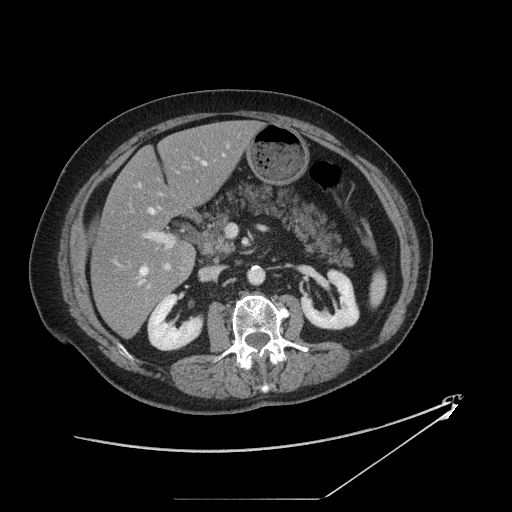

Image size 512x512. Computed tomography.
The pancreas is located at bbox=[194, 183, 355, 272].